Slice 346/722; CT image
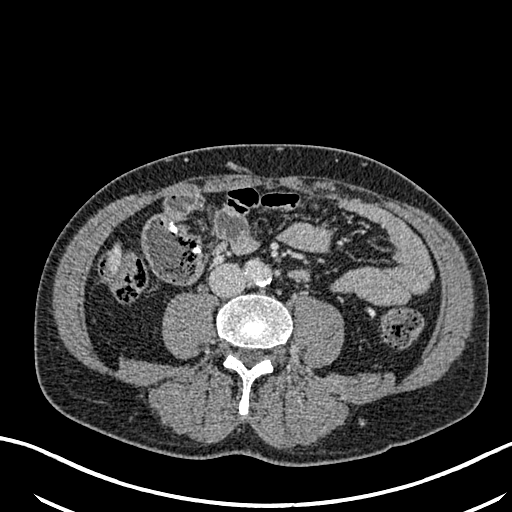

The liver is bounded by x1=109, y1=244, x2=120, y2=271.